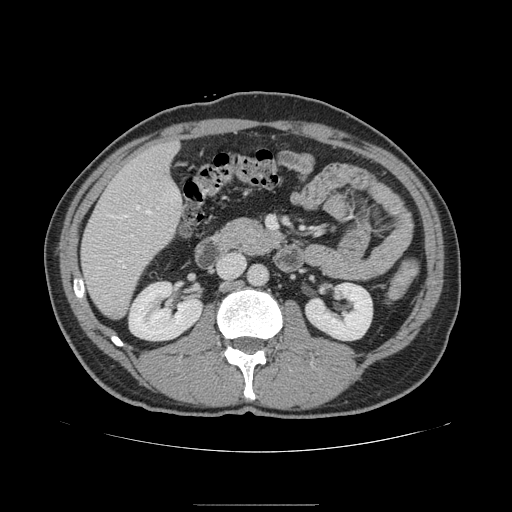 Image size 512x512, Abdomen, CT slice

The pancreas is at rect(215, 218, 285, 256).